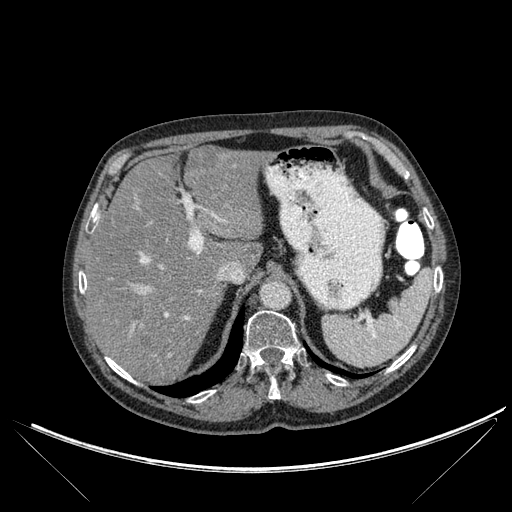
CT slice | Liver

Lung: 153, 309, 243, 397; 308, 349, 365, 377.
Bone: 188, 390, 215, 402; 244, 311, 299, 369; 269, 376, 279, 398; 326, 374, 346, 385; 387, 346, 415, 371; 423, 209, 433, 228; 105, 357, 135, 383; 434, 267, 442, 291; 79, 271, 86, 292.
Liver: 87, 146, 262, 385.
Liver lesion: 189, 146, 218, 168; 133, 305, 143, 318.